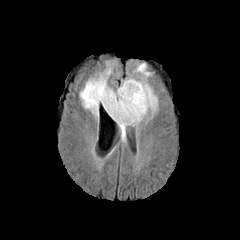
FLAIR MR.
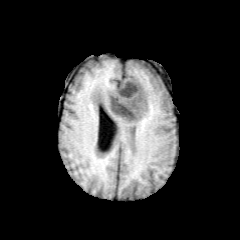
T1-weighted MR image.
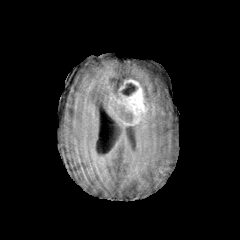
Post-contrast T1-weighted MRI of the same slice.
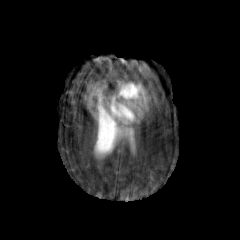
T2-weighted MR image of the same slice.
2 edema regions are bounded by {"x1": 80, "y1": 61, "x2": 130, "y2": 143}, {"x1": 125, "y1": 61, "x2": 157, "y2": 119}. The enhancing tumor lies within {"x1": 108, "y1": 79, "x2": 147, "y2": 125}. 2 non-enhancing tumor core regions appear at {"x1": 121, "y1": 83, "x2": 137, "y2": 96}, {"x1": 119, "y1": 110, "x2": 133, "y2": 122}.